FLAIR MR image.
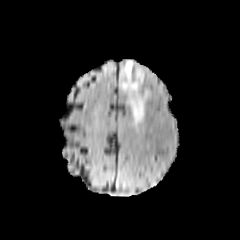
T1-weighted MRI.
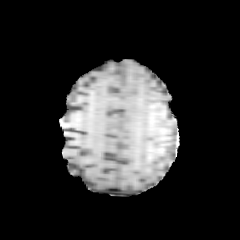
Post-contrast T1-weighted MRI.
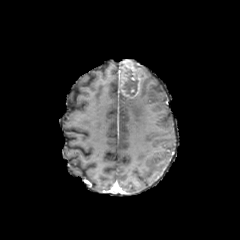
T2-weighted magnetic resonance.
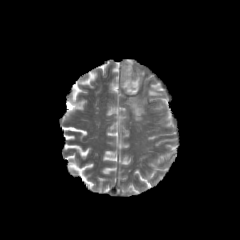
240x240 px
enhancing_tumor:
  - left=120, top=59, right=141, bottom=98
edema:
  - left=127, top=87, right=147, bottom=126
non-enhancing_tumor_core:
  - left=120, top=74, right=138, bottom=96